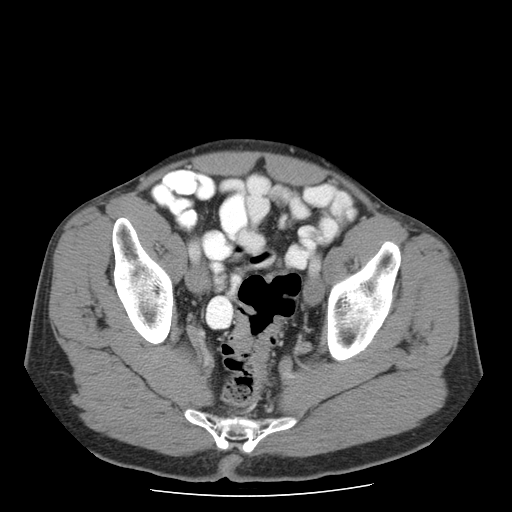

CT image
colon_tumor:
  - (left=238, top=301, right=254, bottom=313)
  - (left=249, top=316, right=283, bottom=395)
  - (left=229, top=310, right=252, bottom=353)